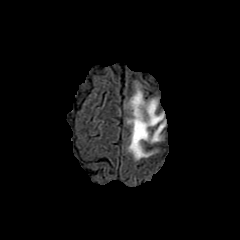
FLAIR MRI.
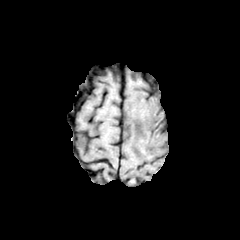
Same slice, T1-weighted MRI.
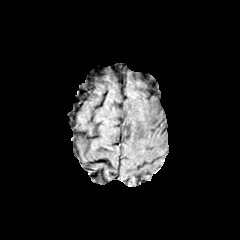
Post-contrast T1-weighted MRI.
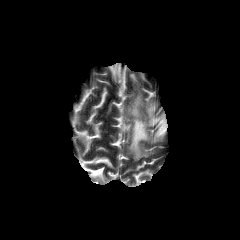
T2-weighted magnetic resonance.
240x240 px
edema: [x1=127, y1=86, x2=166, y2=160]